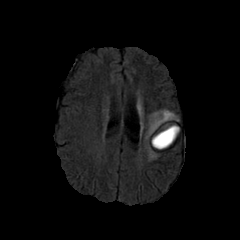
FLAIR MR.
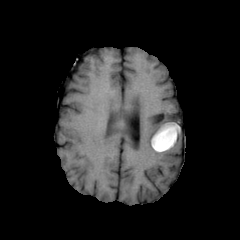
T1-weighted magnetic resonance of the same slice.
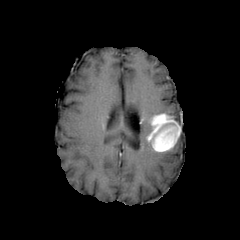
Post-contrast T1-weighted MRI.
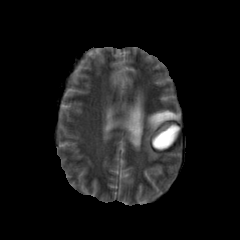
T2-weighted magnetic resonance.
Brain; 240x240
The enhancing tumor appears at bbox(148, 112, 179, 151). The edema appears at bbox(136, 92, 175, 160).